Head | 240x240
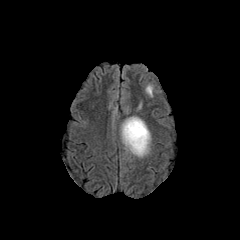
FLAIR MR image.
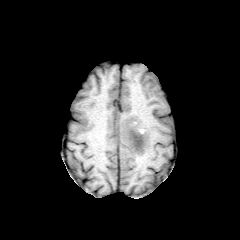
T1-weighted MRI.
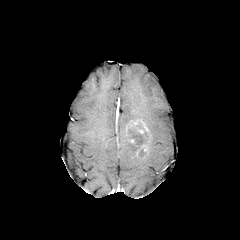
Post-contrast T1-weighted MR image.
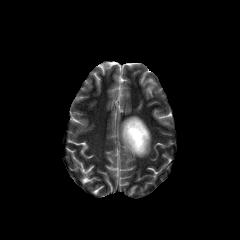
T2-weighted MRI of the same slice.
Edema: bounding box bbox=[120, 115, 151, 157].
Enhancing tumor: bounding box bbox=[126, 120, 147, 135].
Non-enhancing tumor core: bounding box bbox=[127, 128, 148, 153].